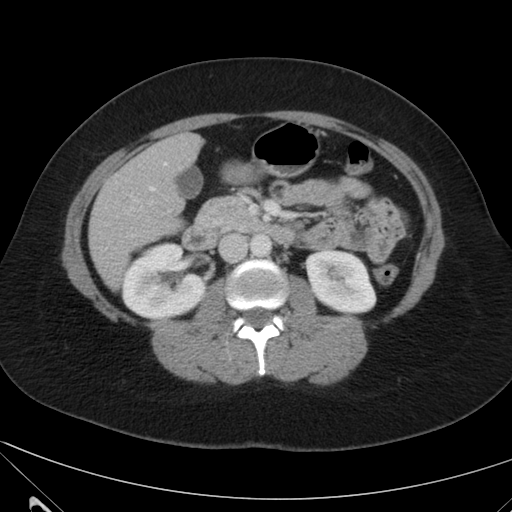 Computed tomography; Image size 512x512
2 kidney regions appear at left=123, top=244, right=204, bottom=317; left=309, top=251, right=374, bottom=311. The liver is bounded by left=89, top=132, right=201, bottom=288.